Slice 83 of 155
FLAIR MR.
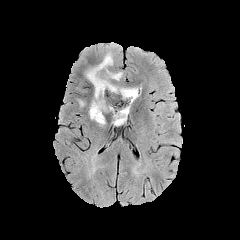
T1-weighted MR.
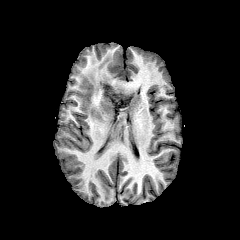
Post-contrast T1-weighted magnetic resonance.
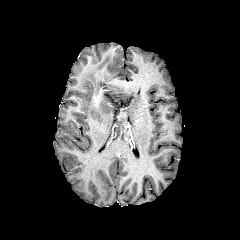
T2-weighted magnetic resonance.
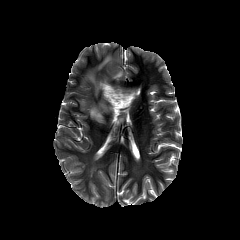
Edema: bounding box left=86, top=54, right=139, bottom=127.
Non-enhancing tumor core: bounding box left=111, top=94, right=129, bottom=107.